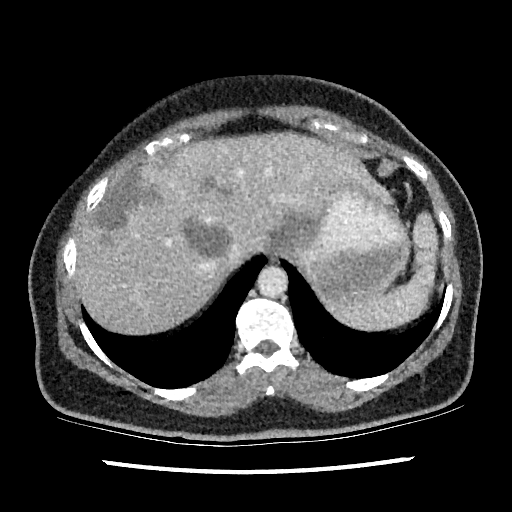
CT
4 focal liver lesion regions are bounded by <box>96,173,153,230</box>, <box>200,171,218,197</box>, <box>183,219,229,256</box>, <box>270,215,311,247</box>. The liver is located at <box>77,134,392,333</box>.